CT slice. Image width 439 mm. Slice 16/34. Liver.

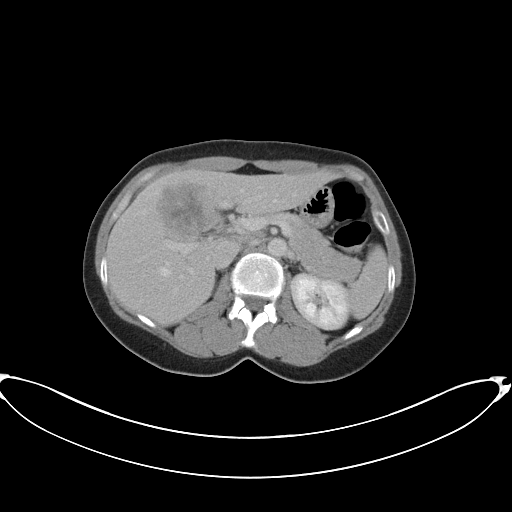
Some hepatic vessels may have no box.
Hepatic vessel — x1=159, y1=268, x2=169, y2=275; x1=166, y1=242, x2=192, y2=253.
Liver tumor — x1=163, y1=184, x2=220, y2=240.